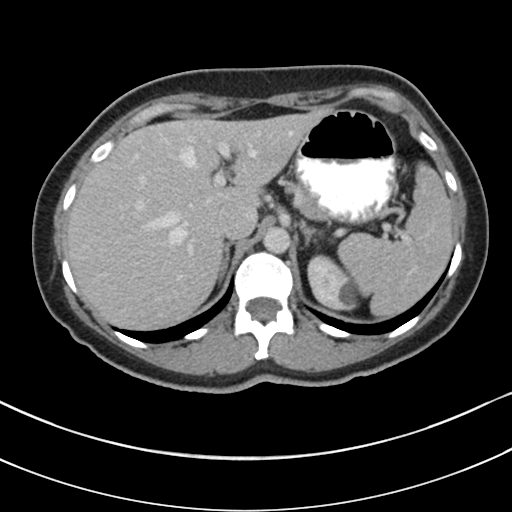

CT slice. 512x512 px.

The pancreas is bounded by <bbox>299, 187, 316, 209</bbox>.